Field of view 240 mm wide, 1.00 mm slice spacing; Image size 240x240
FLAIR MRI.
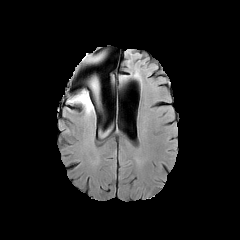
T1-weighted MR.
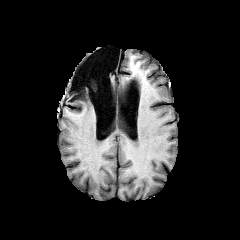
Post-contrast T1-weighted MRI.
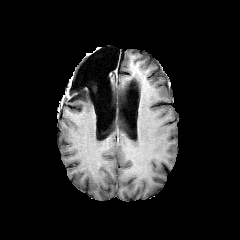
T2-weighted magnetic resonance.
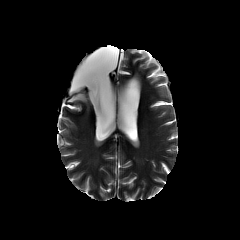
{"edema": ["x1=67, y1=90, x2=99, y2=116", "x1=90, y1=54, x2=103, y2=62"], "non-enhancing_tumor_core": ["x1=90, y1=78, x2=97, y2=93"]}